CT slice; Slice index 56; 512x512 px 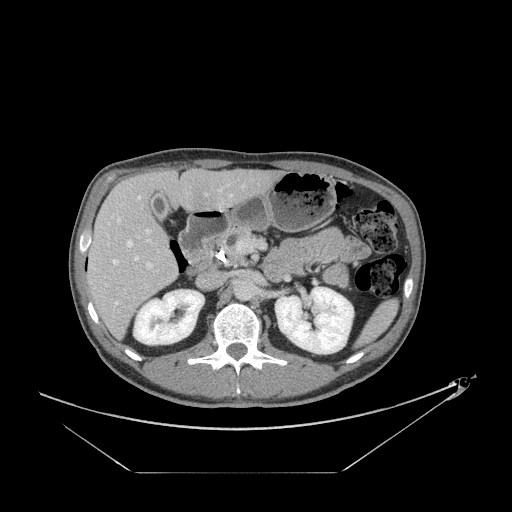 {"pancreas": ["rect(218, 225, 252, 256)"]}